FLAIR magnetic resonance.
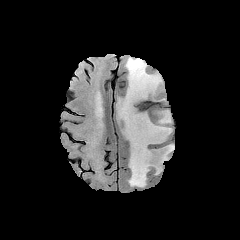
T1-weighted MR.
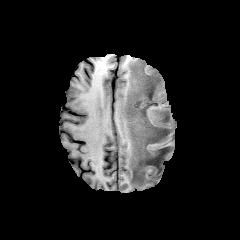
Post-contrast T1-weighted magnetic resonance.
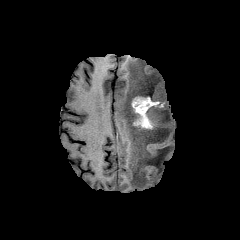
T2-weighted magnetic resonance.
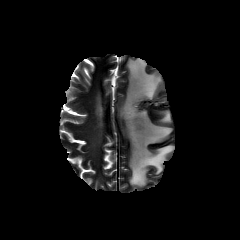
Brain
enhancing tumor: <box>131,96,153,129</box> | edema: <box>120,58,173,187</box> | non-enhancing tumor core: <box>136,99,150,111</box>, <box>129,96,165,139</box>, <box>139,83,154,97</box>